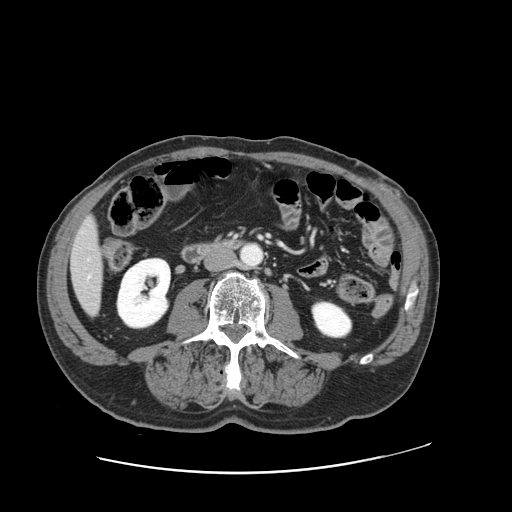 Liver. CT image. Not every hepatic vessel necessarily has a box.
Findings:
• hepatic vessel: 88 276 89 278